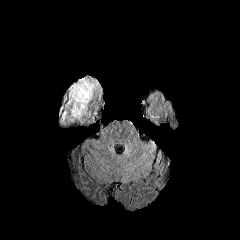
FLAIR MR image.
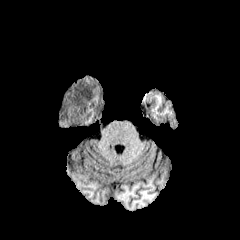
T1-weighted MR image.
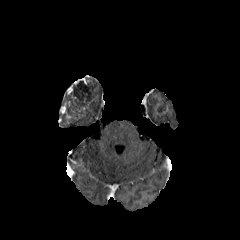
Post-contrast T1-weighted MR of the same slice.
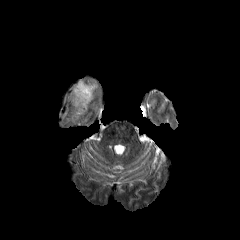
Same slice, T2-weighted MR image.
Head.
Segmented structures:
• enhancing tumor: (59,103,70,119)
• non-enhancing tumor core: (59,76,102,127)